CT image

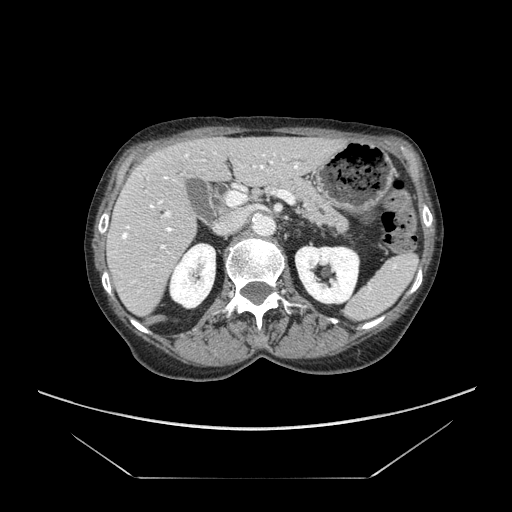 The pancreas is bounded by 269 177 351 238.